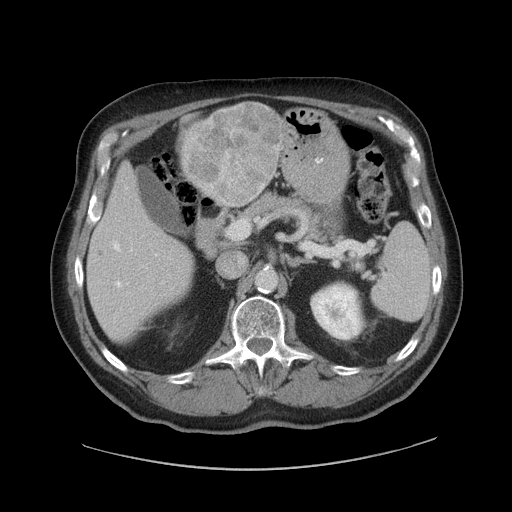
Abdomen. Computed tomography. 512x512.
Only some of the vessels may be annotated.
The liver tumor appears at {"x1": 186, "y1": 103, "x2": 282, "y2": 204}. 2 hepatic vessel regions appear at {"x1": 116, "y1": 281, "x2": 120, "y2": 286}, {"x1": 114, "y1": 241, "x2": 118, "y2": 248}.